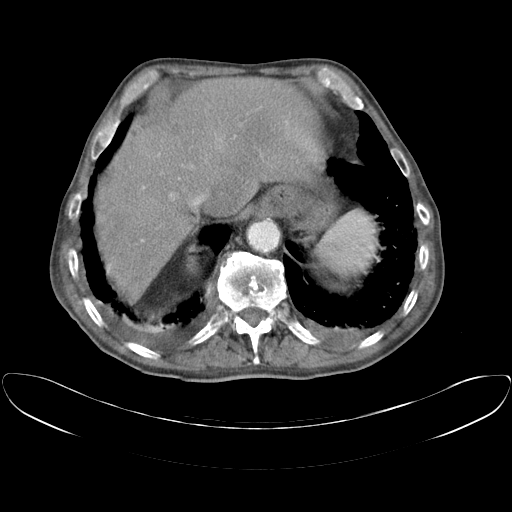
CT slice
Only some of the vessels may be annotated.
6 hepatic vessel regions are located at <box>170,193,174,199</box>, <box>178,177,180,179</box>, <box>188,194,205,208</box>, <box>233,135,235,138</box>, <box>240,123,242,126</box>, <box>141,239,144,241</box>.